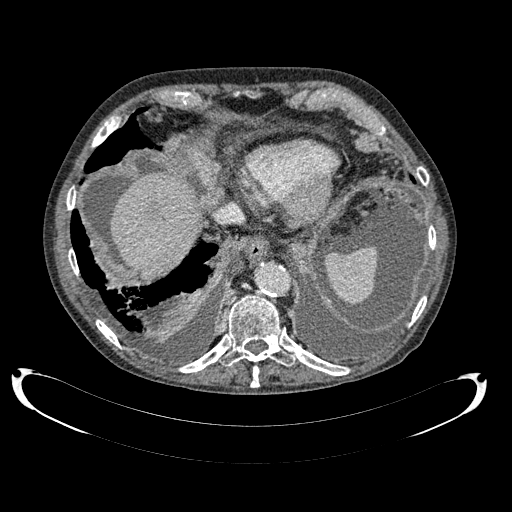 CT. Liver. The focal liver lesion lies within <bbox>141, 201, 159, 219</bbox>. The liver is located at <bbox>110, 173, 201, 280</bbox>.